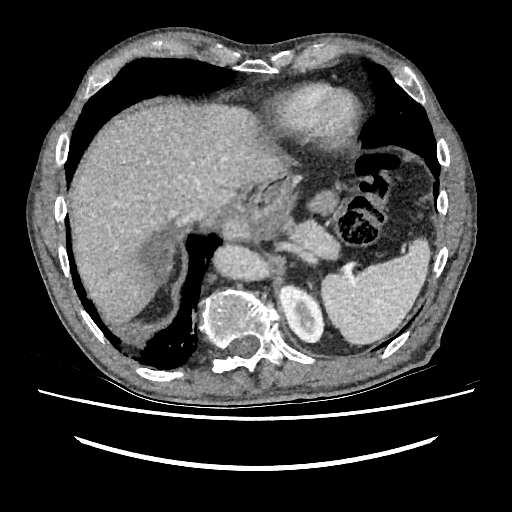

512x512 px | Computed tomography
focal liver lesion: (x1=126, y1=221, x2=177, y2=294), (x1=246, y1=132, x2=275, y2=154) | liver: (x1=70, y1=104, x2=289, y2=326) | kidney: (x1=280, y1=286, x2=323, y2=342)